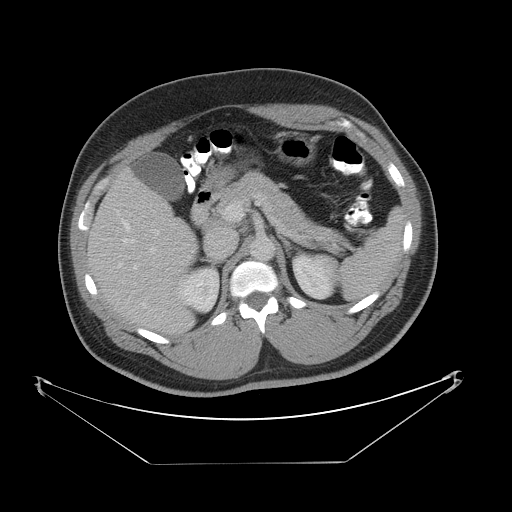

CT scan slice, Liver

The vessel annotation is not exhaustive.
hepatic_vessel:
  - [208, 228, 234, 256]